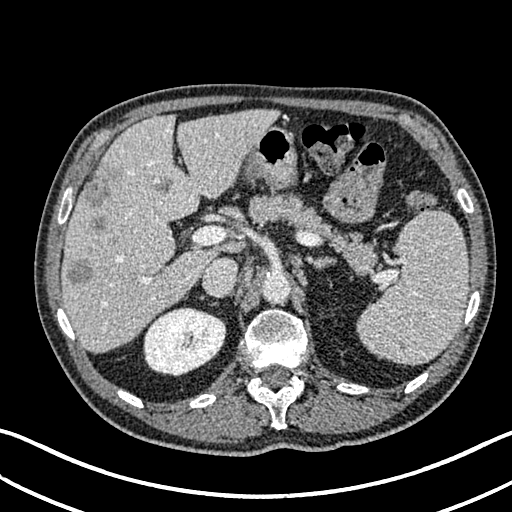 Abdomen. CT slice. Image size 512x512.
4 focal liver lesion regions are located at 93 217 105 230, 66 261 92 284, 85 172 118 205, 153 178 173 195. The liver is located at 62 110 277 351. The kidney lies within 144 308 225 374.